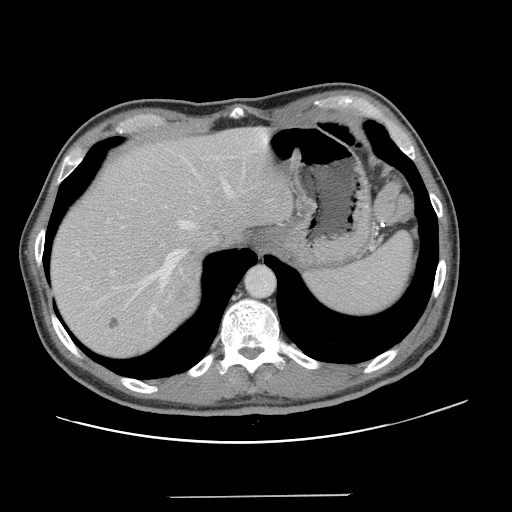 CT scan slice; 512x512 px

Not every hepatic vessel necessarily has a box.
The liver tumor is located at 175 289 189 302. 12 hepatic vessel regions are located at 127 302 128 304, 110 270 114 274, 93 256 94 258, 121 226 123 227, 114 287 117 289, 133 249 184 296, 179 221 194 228, 132 198 134 200, 207 158 210 159, 149 307 157 317, 229 156 233 157, 77 253 78 255.